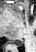
MRI slice. The posterior hippocampus is bounded by l=11, t=39, r=23, b=46.